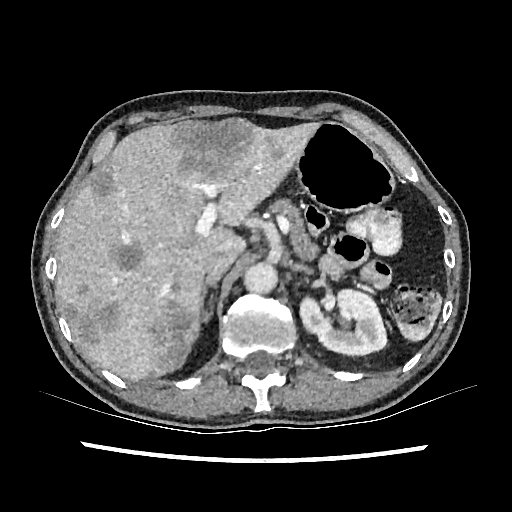

512x512 px. Computed tomography. focal_liver_lesion:
  - x1=168, y1=118, x2=256, y2=180
  - x1=78, y1=283, x2=88, y2=295
  - x1=164, y1=185, x2=182, y2=203
  - x1=59, y1=298, x2=124, y2=341
  - x1=265, y1=136, x2=285, y2=161
  - x1=149, y1=292, x2=197, y2=367
  - x1=110, y1=243, x2=144, y2=270
  - x1=90, y1=171, x2=113, y2=196
liver:
  - x1=58, y1=123, x2=320, y2=379
kidney:
  - x1=300, y1=290, x2=386, y2=358